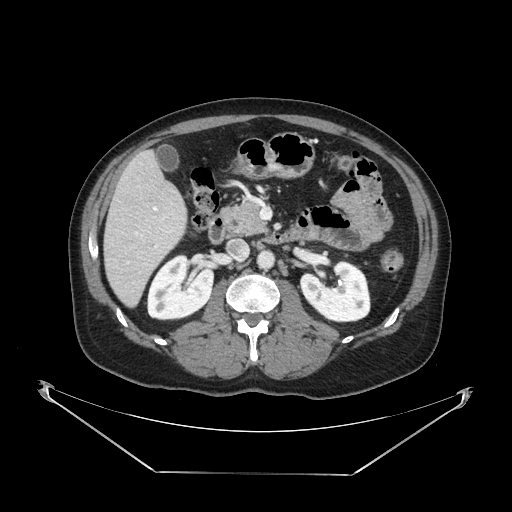
CT image, Image size 512x512
<segmentation>
  <pancreas>(222, 196, 267, 234)</pancreas>
</segmentation>